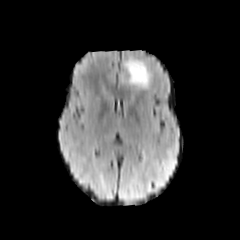
FLAIR MR.
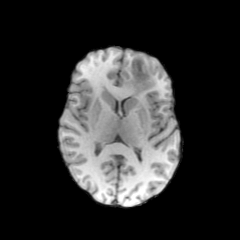
Same slice, T1-weighted magnetic resonance.
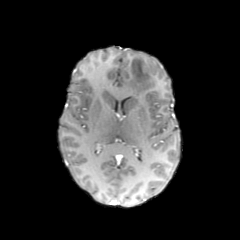
Same slice, post-contrast T1-weighted magnetic resonance.
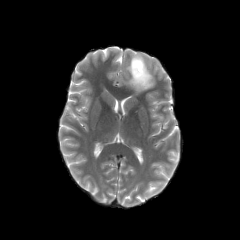
T2-weighted MR.
Head
- non-enhancing tumor core: 131:58:148:80
- edema: 125:55:154:91